Computed tomography 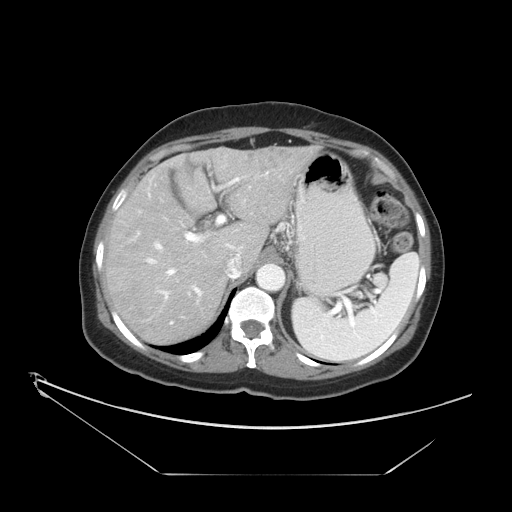 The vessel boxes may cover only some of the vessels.
Findings:
• liver tumor: box(244, 149, 283, 169)
• hepatic vessel: box(156, 243, 161, 248); box(217, 216, 224, 222); box(170, 321, 172, 323); box(168, 269, 174, 274); box(160, 291, 167, 297); box(147, 258, 154, 262); box(231, 178, 238, 182); box(227, 245, 231, 247); box(186, 233, 198, 241); box(194, 287, 201, 294)